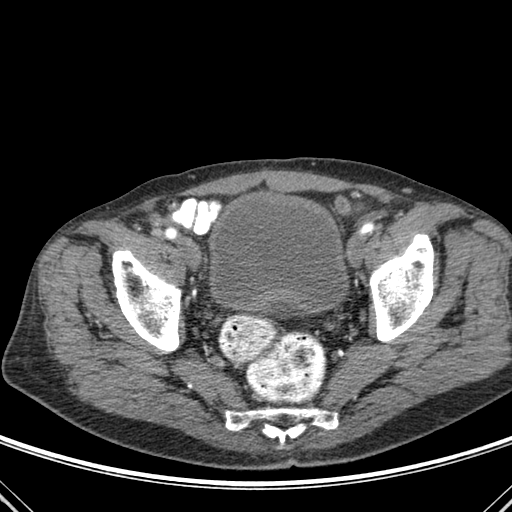
CT image; Image size 512x512; Pelvis

Urinary bladder at l=206, t=196, r=349, b=307.
Bone at l=262, t=423, r=305, b=445; l=112, t=250, r=180, b=351; l=370, t=234, r=433, b=341; l=225, t=408, r=338, b=430.